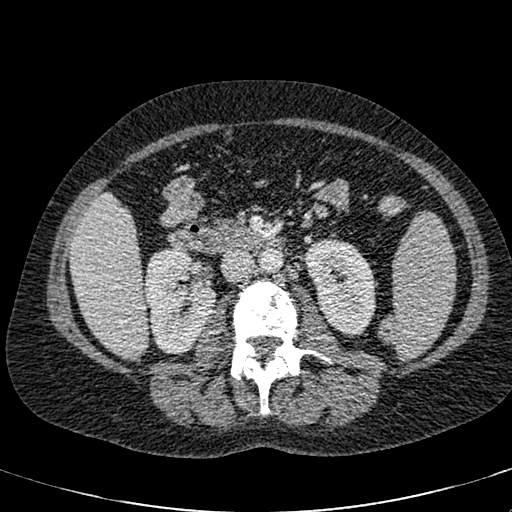
Image size 512x512; CT scan slice
Annotated regions:
- liver: (x1=70, y1=195, x2=146, y2=357)
- kidney: (x1=144, y1=246, x2=215, y2=353), (x1=305, y1=240, x2=374, y2=334)